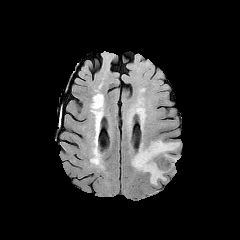
FLAIR MR image.
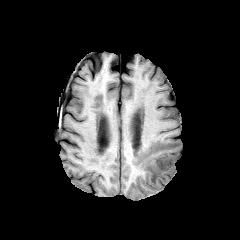
T1-weighted MR image of the same slice.
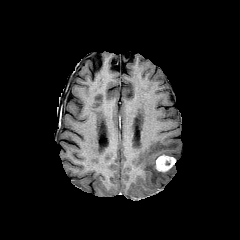
Post-contrast T1-weighted magnetic resonance.
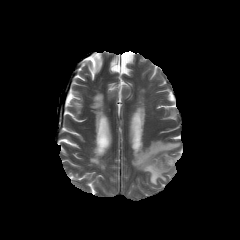
T2-weighted MR image.
Head
<segmentation>
  <enhancing_tumor>154:154:175:172</enhancing_tumor>
  <edema>132:140:179:184</edema>
</segmentation>